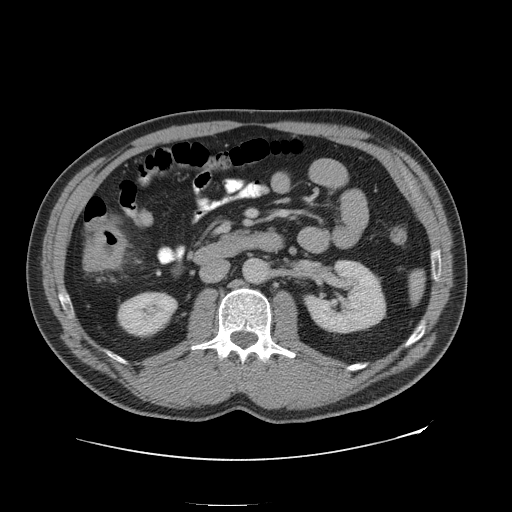
CT scan slice
Colon tumor: [x1=84, y1=217, x2=125, y2=271].